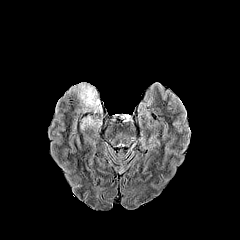
FLAIR MR.
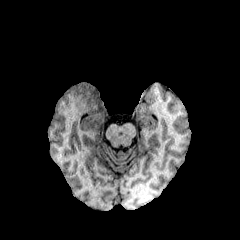
T1-weighted MRI.
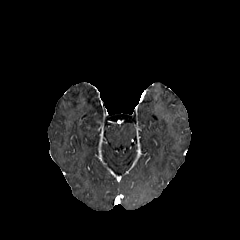
Post-contrast T1-weighted MR image.
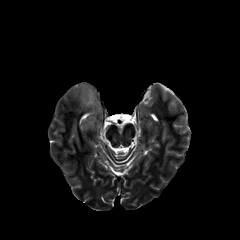
T2-weighted magnetic resonance.
240x240
Enhancing tumor — [95,115,103,130].
Edema — [80,116,95,133], [69,83,102,117].